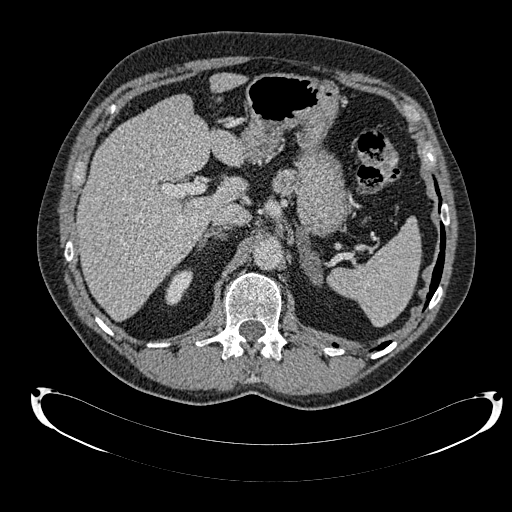

512x512 | Computed tomography
Liver: bounding box [210, 73, 246, 91], [78, 96, 244, 320].
Kidney: bounding box [166, 271, 191, 303].